Image width 400 mm. Computed tomography. 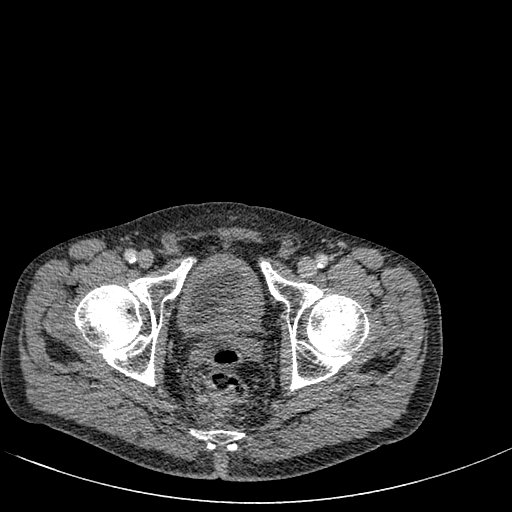
Urinary bladder at [x1=175, y1=250, x2=265, y2=339].